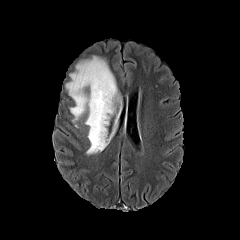
FLAIR MR image.
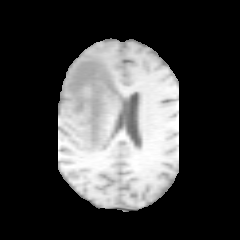
T1-weighted MRI of the same slice.
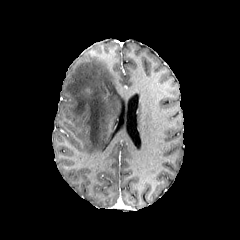
Post-contrast T1-weighted MR image of the same slice.
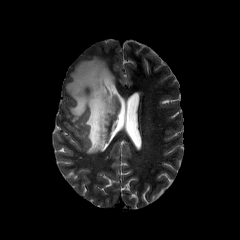
T2-weighted MR image of the same slice.
The edema is at [66,56,118,155].